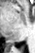
Magnetic resonance, Hippocampus
posterior hippocampus: <bbox>6, 41, 14, 46</bbox>